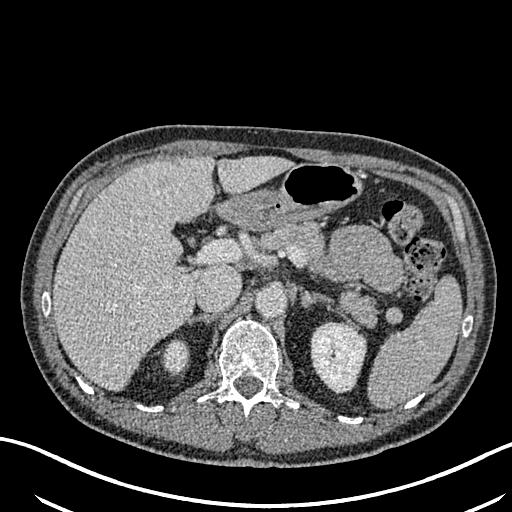 Abdomen | CT scan slice
Liver: [54, 157, 213, 389], [218, 156, 294, 194].
Kidney: [312, 323, 365, 391], [166, 342, 186, 369].
Focal liver lesion: [158, 176, 169, 187].